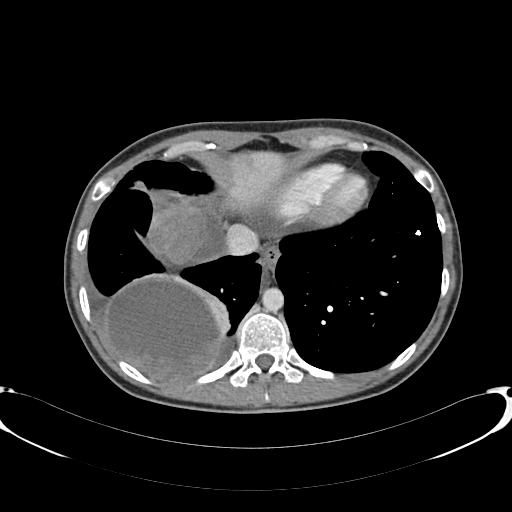
CT image | Liver
focal_liver_lesion:
  - 243,157,252,166
liver:
  - 229,151,287,205